FLAIR MRI.
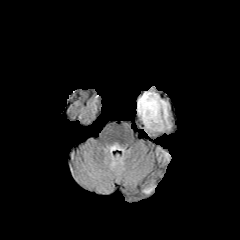
T1-weighted MRI.
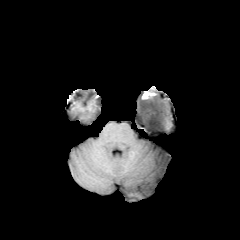
Post-contrast T1-weighted magnetic resonance.
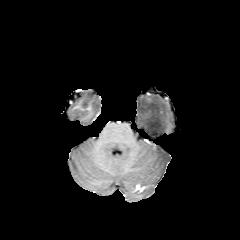
T2-weighted MR.
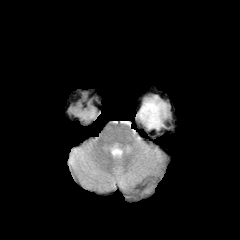
240x240 px
Non-enhancing tumor core: bounding box {"x1": 142, "y1": 102, "x2": 161, "y2": 127}.
Edema: bounding box {"x1": 138, "y1": 93, "x2": 168, "y2": 131}.